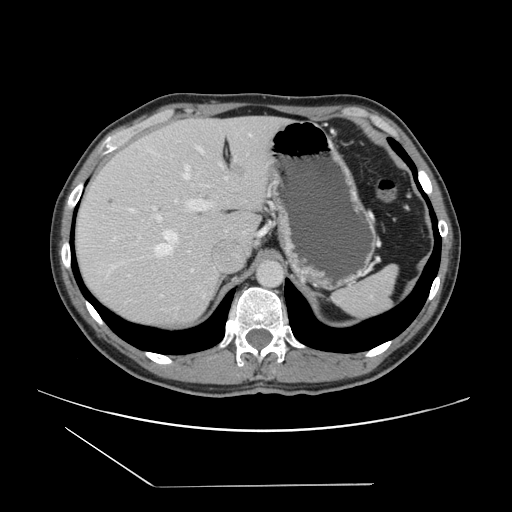

Liver; CT image

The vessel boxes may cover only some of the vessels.
<segmentation>
  <liver_tumor>230:164:241:174</liver_tumor>
  <hepatic_vessel>150:151:153:152, 168:253:171:255, 249:134:250:136, 202:201:205:202, 243:232:244:233, 207:206:209:208, 171:239:176:246, 202:184:206:186, 109:265:112:271, 185:205:190:210, 120:262:123:263, 183:165:189:178, 116:236:117:238</hepatic_vessel>
</segmentation>